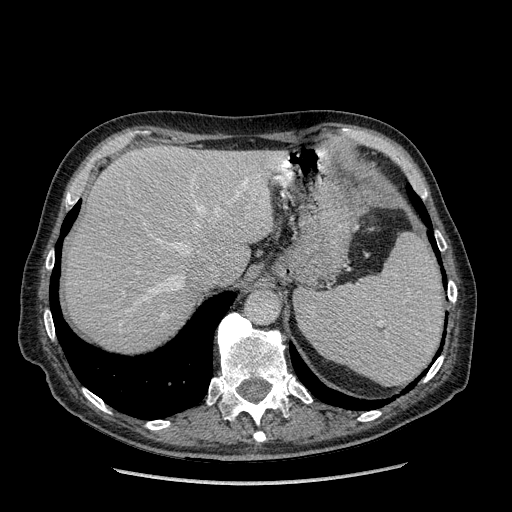 512x512. Computed tomography.
Liver = (65, 146, 283, 353).